Head
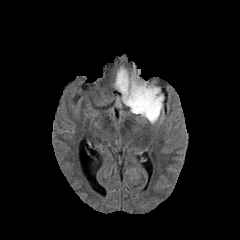
FLAIR MR image.
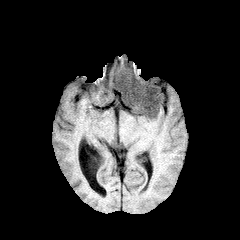
T1-weighted MR.
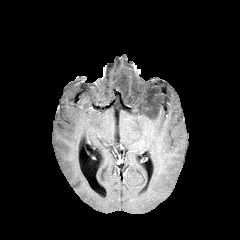
Post-contrast T1-weighted MR image.
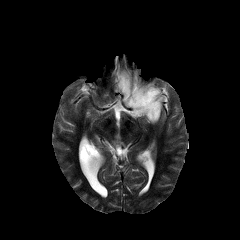
T2-weighted MR image of the same slice.
<segmentation>
  <non-enhancing_tumor_core>(x1=128, y1=88, x2=159, y2=115)</non-enhancing_tumor_core>
  <edema>(x1=114, y1=63, x2=165, y2=124)</edema>
</segmentation>